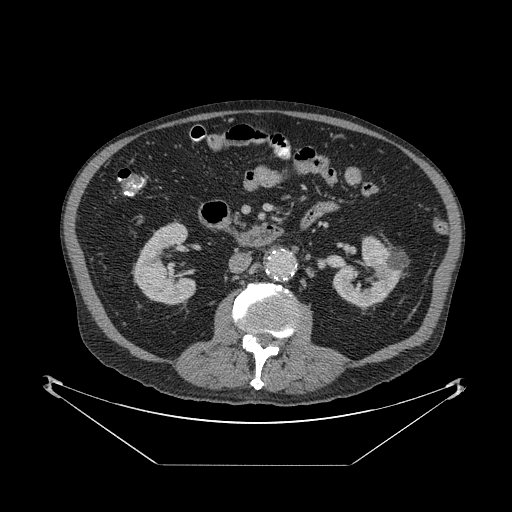

Abdomen; CT slice; 512x512 px

pancreas:
  - <bbox>233, 216, 242, 225</bbox>